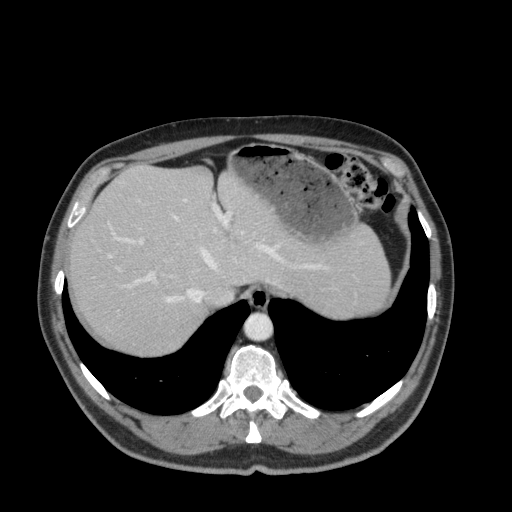

Abdomen, CT

The liver is located at box(71, 165, 388, 354).